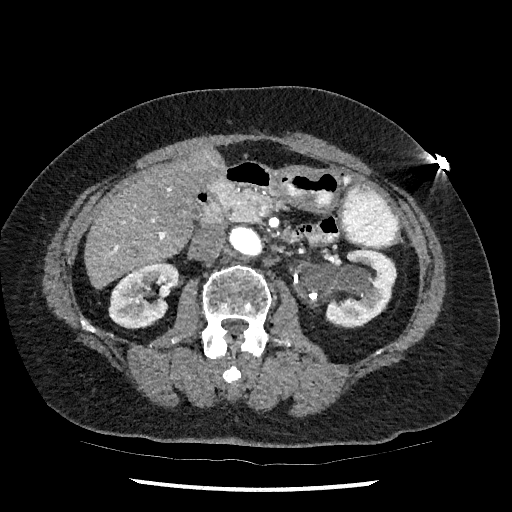

CT slice
<segmentation>
  <kidney>[326, 250, 396, 326], [330, 256, 340, 264], [109, 263, 178, 327]</kidney>
  <liver>[85, 150, 224, 289]</liver>
</segmentation>